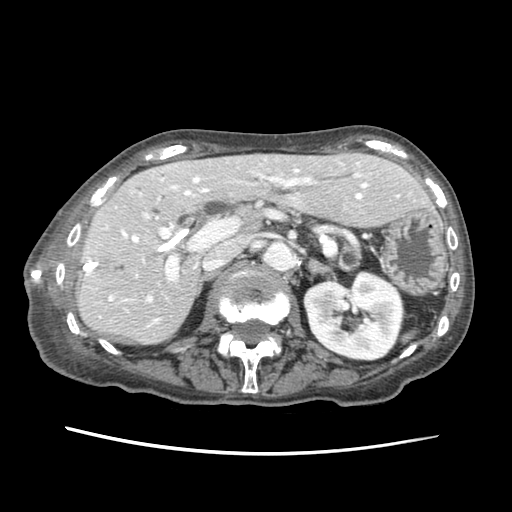 CT image

The pancreas is bounded by rect(340, 244, 359, 271).